Slice 126/155; Head
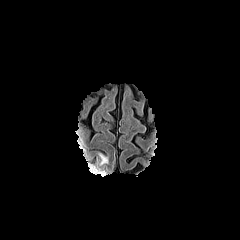
FLAIR magnetic resonance.
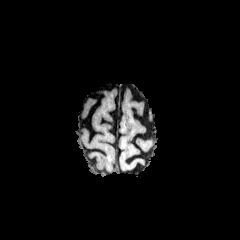
T1-weighted MR.
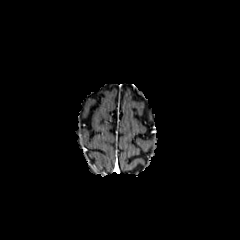
Post-contrast T1-weighted MR image.
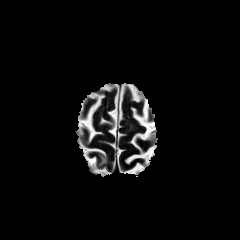
T2-weighted magnetic resonance of the same slice.
<segmentation>
  <edema>box=[99, 154, 107, 165]</edema>
</segmentation>